FLAIR magnetic resonance.
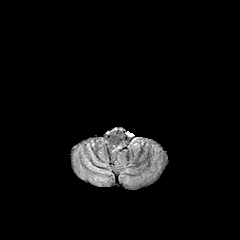
T1-weighted MRI.
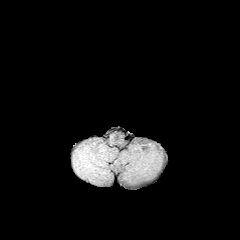
Post-contrast T1-weighted MR image.
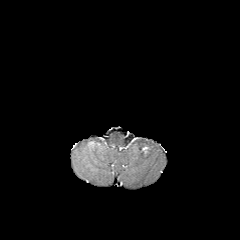
T2-weighted MRI.
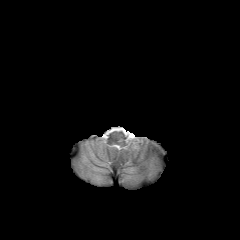
Image size 240x240, Brain
3 edema regions are bounded by 81:146:109:179, 122:156:135:179, 98:140:138:158.